Brain, CT slice, Image size 512x512 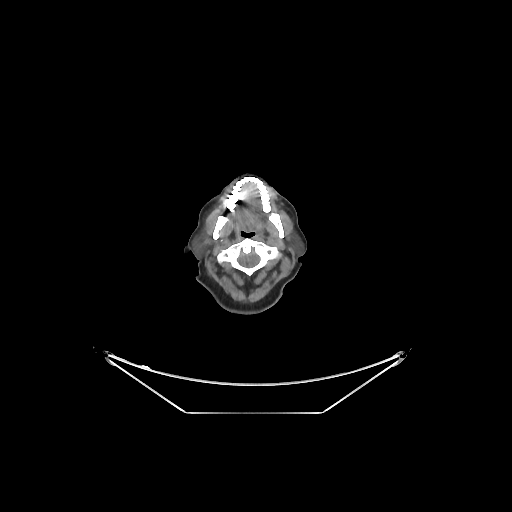 The brain is bounded by (left=237, top=249, right=260, bottom=267).